512x512 px | Slice index 74 | CT 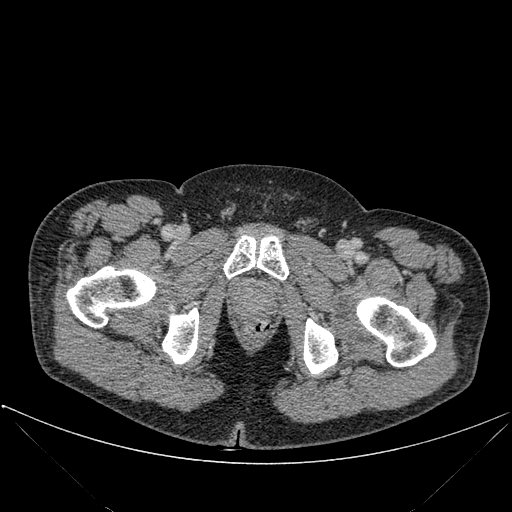

* bone: bbox=[224, 235, 288, 279]; bbox=[304, 318, 337, 373]; bbox=[162, 308, 198, 363]; bbox=[357, 297, 435, 366]; bbox=[67, 266, 156, 327]